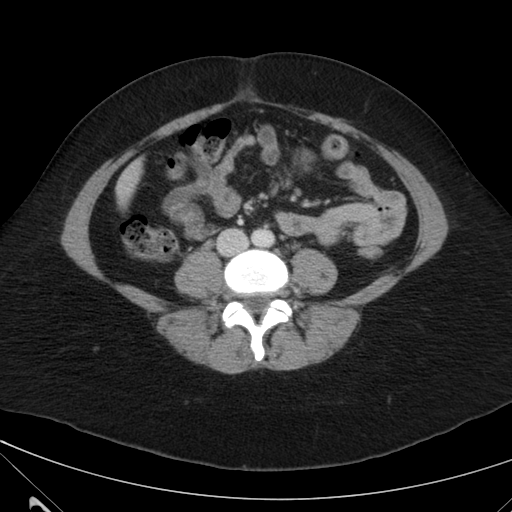

Abdomen; CT
Annotated regions:
- liver: x1=117, y1=165, x2=137, y2=197